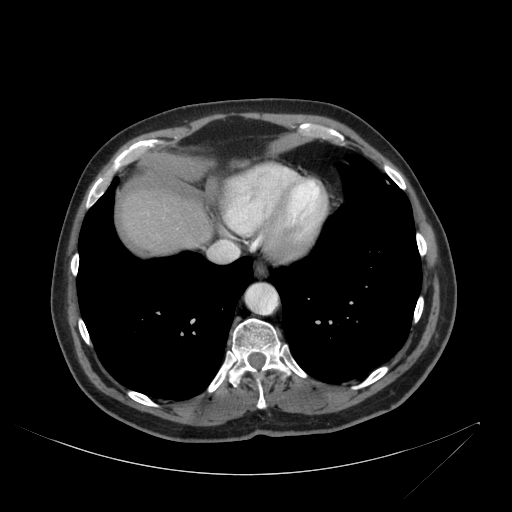

Liver. CT slice.
The liver is bounded by left=123, top=189, right=212, bottom=251.